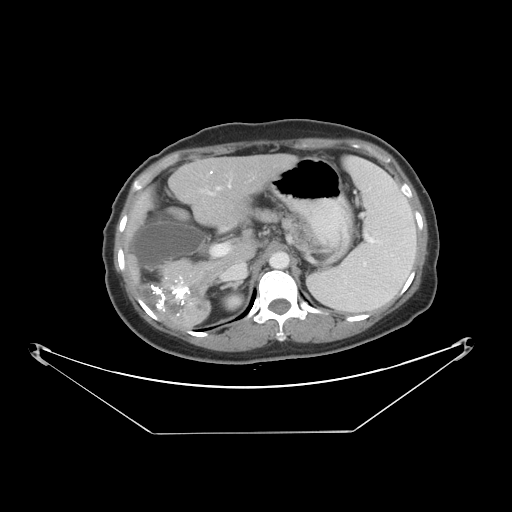

CT image | 512x512 | Abdomen
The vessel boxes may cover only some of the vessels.
4 hepatic vessel regions are bounded by [x1=229, y1=175, x2=231, y2=186], [x1=217, y1=188, x2=219, y2=189], [x1=216, y1=245, x2=225, y2=253], [x1=207, y1=191, x2=212, y2=194]. The liver tumor is at [x1=141, y1=270, x2=206, y2=322].